FLAIR MR.
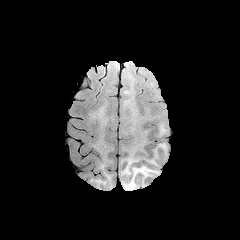
T1-weighted MR.
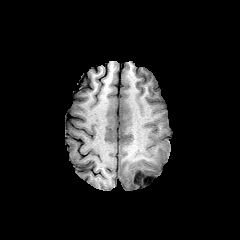
Post-contrast T1-weighted MRI.
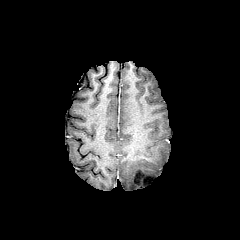
T2-weighted MR.
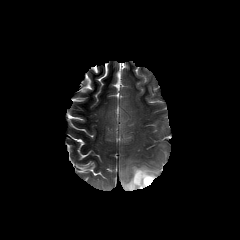
edema:
  - (122,160,158,189)
non-enhancing_tumor_core:
  - (134,171,150,185)